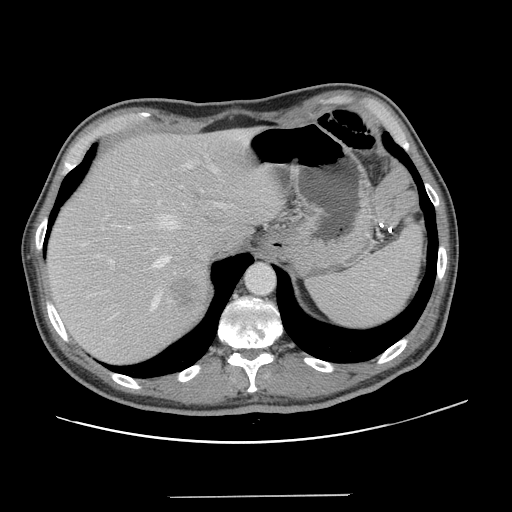

Abdomen; CT scan slice
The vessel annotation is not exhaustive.
• liver tumor: bbox(172, 279, 198, 310)
• hepatic vessel (principal 15 of 16): bbox(88, 294, 92, 297); bbox(109, 259, 113, 266); bbox(131, 200, 138, 201); bbox(185, 163, 191, 167); bbox(158, 215, 176, 227); bbox(80, 244, 84, 245); bbox(168, 300, 170, 302); bbox(153, 256, 169, 267); bbox(216, 203, 222, 206); bbox(127, 226, 131, 228); bbox(152, 295, 159, 308); bbox(159, 201, 160, 203); bbox(112, 315, 115, 317); bbox(97, 255, 101, 256); bbox(152, 248, 156, 250)